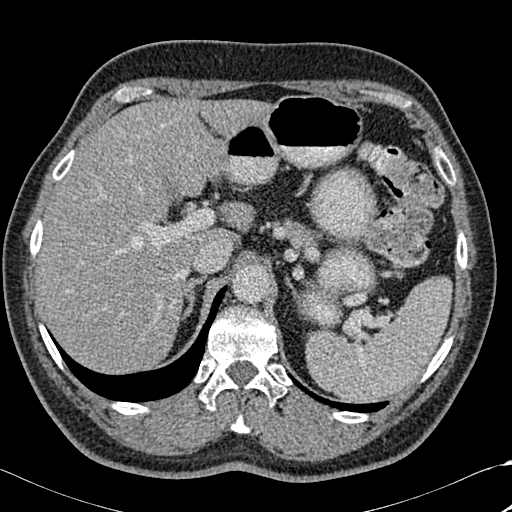

CT scan slice, 512x512

2 liver regions are bounded by left=39, top=100, right=267, bottom=374; left=234, top=205, right=251, bottom=230. 9 bone regions are located at left=232, top=416, right=248, bottom=432; left=40, top=325, right=61, bottom=367; left=333, top=411, right=366, bottom=423; left=457, top=234, right=467, bottom=268; left=423, top=338, right=451, bottom=379; left=30, top=221, right=42, bottom=254; left=53, top=163, right=67, bottom=179; left=112, top=402, right=147, bottom=414; left=195, top=308, right=291, bottom=407. 2 lung regions are bounded by left=57, top=286, right=226, bottom=402; left=289, top=374, right=388, bottom=412.